CT image. Lower abdomen.

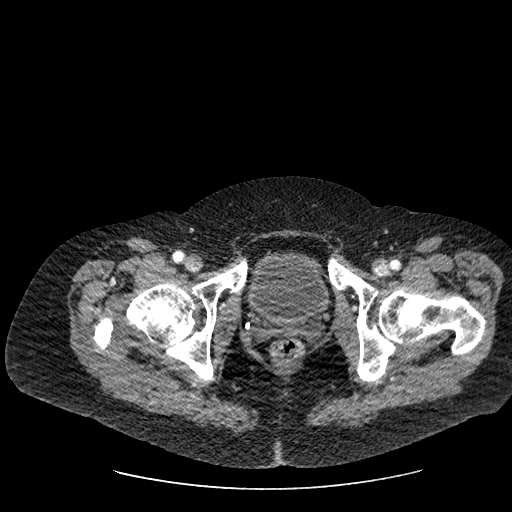
Annotated regions:
- urinary bladder: [242,251,329,327]